Slice 476 of 871. Computed tomography. 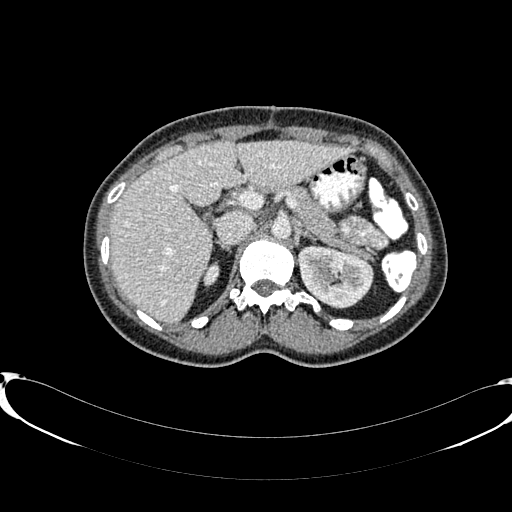

• kidney: 207:267:216:281, 300:247:371:306
• liver: 109:141:350:322